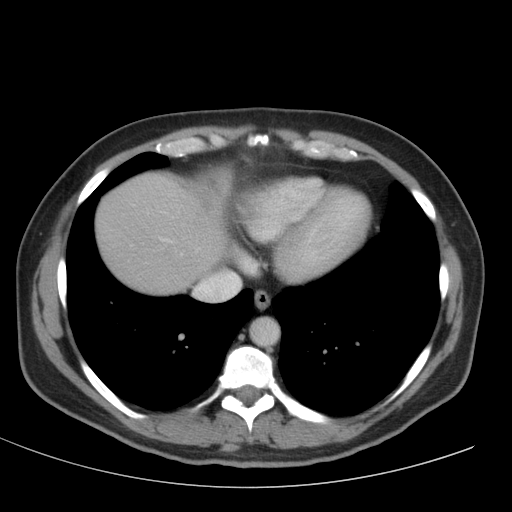

Computed tomography

The liver appears at rect(97, 174, 226, 293).